Head; Slice index 62; Field of view 240x240 mm; 240x240 px
FLAIR MR image.
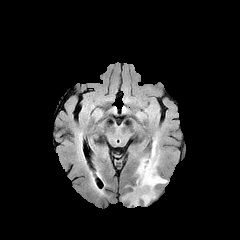
T1-weighted MRI.
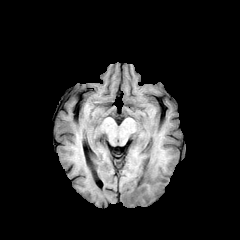
Post-contrast T1-weighted MR.
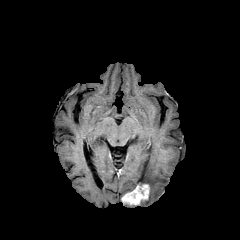
T2-weighted MRI.
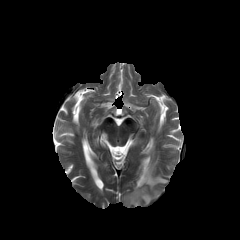
Enhancing tumor: [x1=121, y1=183, x2=149, y2=205].
Edema: [x1=136, y1=139, x2=167, y2=204].